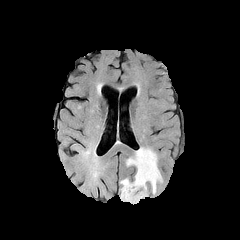
FLAIR MR.
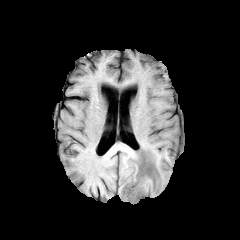
Same slice, T1-weighted magnetic resonance.
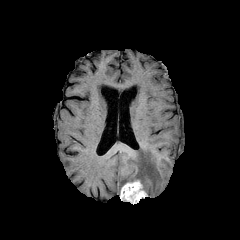
Post-contrast T1-weighted MRI.
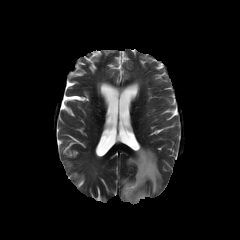
T2-weighted MR image.
Segmented structures:
* enhancing tumor: 120,180,147,204
* edema: 126,147,162,194